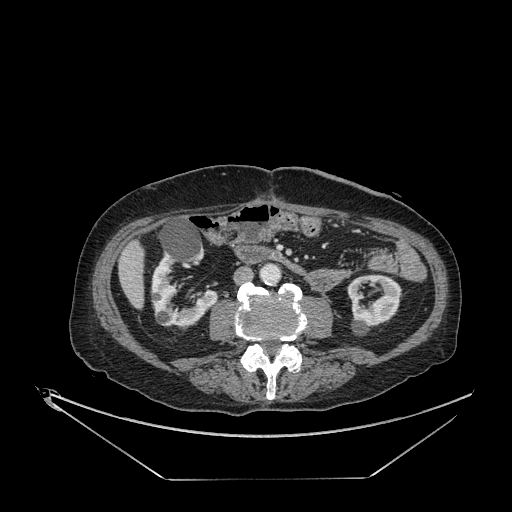
Liver | CT image

Annotated regions:
* kidney: [x1=152, y1=253, x2=216, y2=325], [x1=195, y1=250, x2=203, y2=260], [x1=348, y1=275, x2=401, y2=325]
* liver: [x1=119, y1=241, x2=143, y2=308]